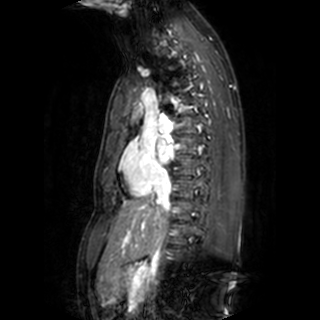
Magnetic resonance
Segmented structures:
• left atrium: {"x1": 157, "y1": 139, "x2": 173, "y2": 163}